Brain; Image width 240 mm; Slice 57 of 155
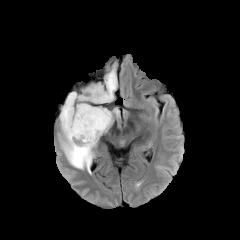
FLAIR magnetic resonance.
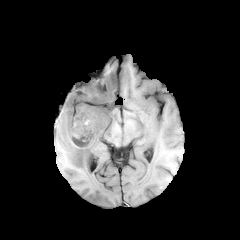
T1-weighted MR.
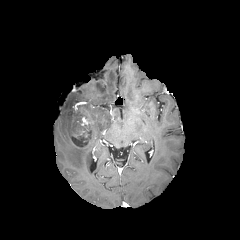
Post-contrast T1-weighted MRI of the same slice.
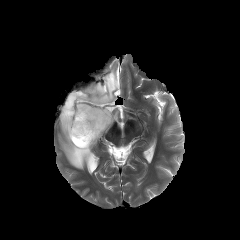
T2-weighted MR image.
edema:
  - x1=92, y1=108, x2=119, y2=134
  - x1=60, y1=70, x2=117, y2=171
enhancing_tumor:
  - x1=81, y1=116, x2=89, y2=125
non-enhancing_tumor_core:
  - x1=71, y1=104, x2=111, y2=147